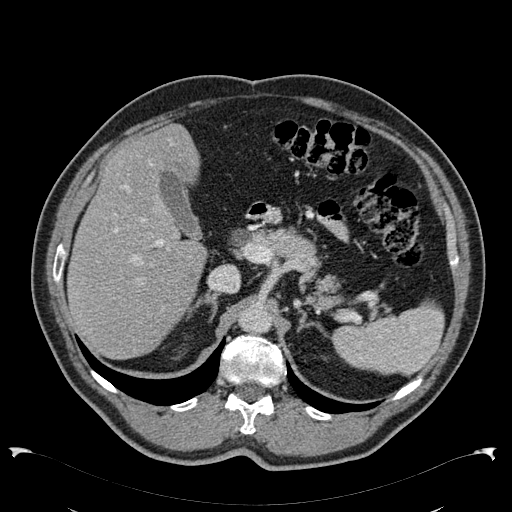
CT image, Abdomen, 512x512 px
Findings:
- liver lesion: [151, 195, 163, 211]
- liver: [67, 125, 207, 359]